Brain; Slice 65 of 155
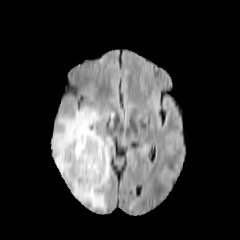
FLAIR MRI.
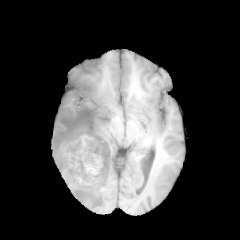
T1-weighted MR image.
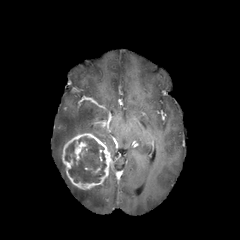
Same slice, post-contrast T1-weighted MRI.
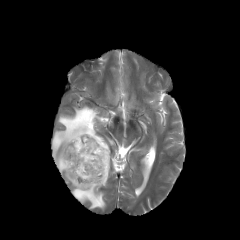
T2-weighted MRI.
The edema is located at l=51, t=106, r=113, b=211. The non-enhancing tumor core is at l=64, t=136, r=105, b=183. 2 enhancing tumor regions are located at l=62, t=133, r=112, b=189; l=74, t=140, r=87, b=160.